Abdomen. Slice 65 of 144. CT scan slice.
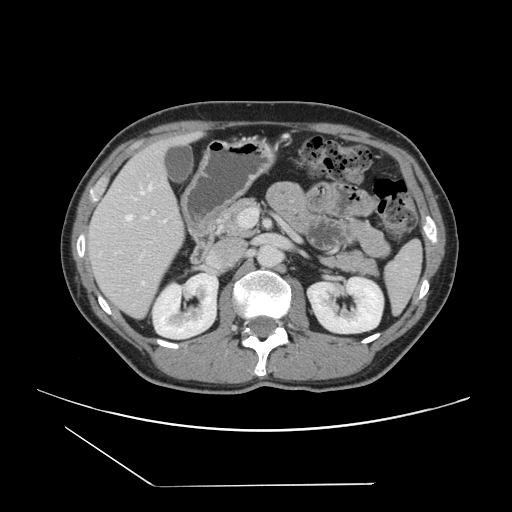

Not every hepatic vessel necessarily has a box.
3 hepatic vessel regions are bounded by 127 221 131 222, 130 196 133 198, 138 251 145 261.